240x240. Slice 81 of 155.
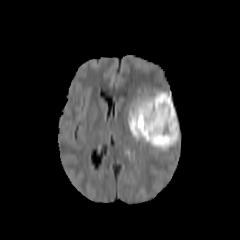
FLAIR MR.
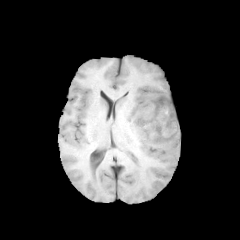
T1-weighted magnetic resonance of the same slice.
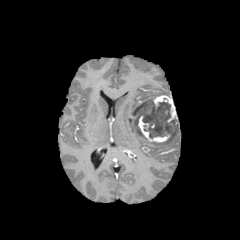
Same slice, post-contrast T1-weighted MR image.
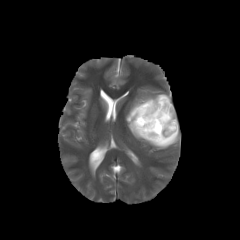
T2-weighted MR.
The edema lies within (126,87,180,150). 2 enhancing tumor regions are located at (153,95,177,123), (138,115,170,142). The non-enhancing tumor core is at (132,100,177,137).